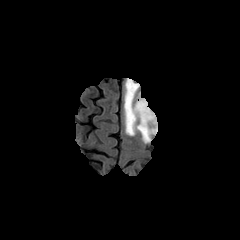
FLAIR magnetic resonance.
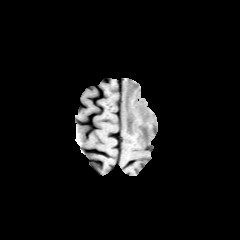
Same slice, T1-weighted MR image.
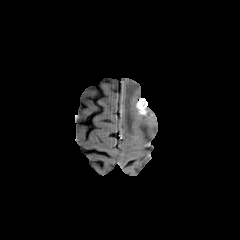
Post-contrast T1-weighted magnetic resonance.
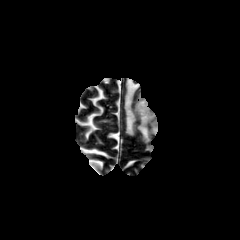
T2-weighted MR.
Brain
The non-enhancing tumor core lies within 144, 107, 153, 118. The edema is located at 123, 78, 157, 144. The enhancing tumor lies within 136, 97, 149, 115.